CT image | Thorax 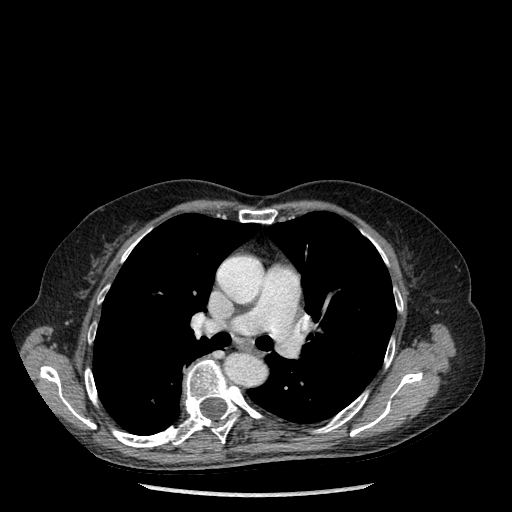
- bone: box(121, 237, 140, 262); box(97, 285, 108, 303); box(384, 338, 394, 368); box(313, 391, 367, 432); box(88, 322, 96, 342); box(368, 235, 388, 264); box(394, 287, 403, 311); box(239, 209, 277, 223); box(112, 359, 262, 447); box(85, 368, 96, 404); box(39, 365, 96, 429); box(350, 371, 422, 436)
- lung: box(248, 211, 396, 423); box(93, 213, 259, 435)